FLAIR MR.
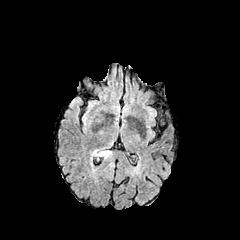
T1-weighted MRI.
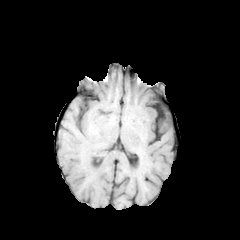
Post-contrast T1-weighted MR image.
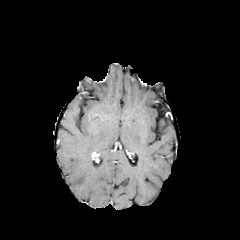
T2-weighted magnetic resonance.
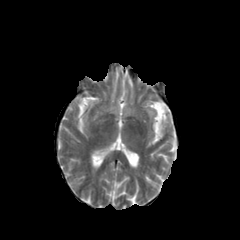
Head
The edema is bounded by region(93, 148, 111, 159).